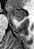
MRI slice. Hippocampus.

The anterior hippocampus is located at box(9, 6, 25, 20).